Slice 124/155, Field of view 240x240 mm
FLAIR MR.
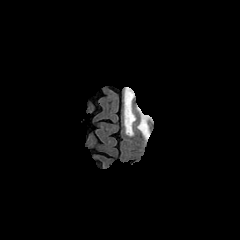
T1-weighted MRI.
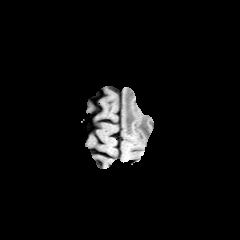
Post-contrast T1-weighted MR image.
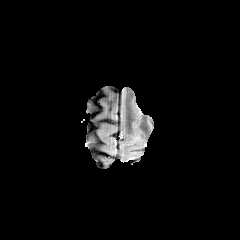
T2-weighted MR.
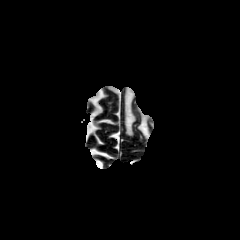
Edema = <box>123,87,153,144</box>.